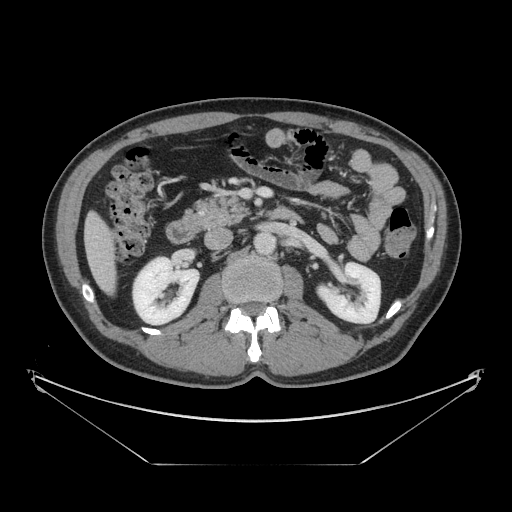 Computed tomography

Pancreas: bounding box rect(184, 195, 249, 230).
Pancreatic tumor: bounding box rect(197, 209, 207, 216).